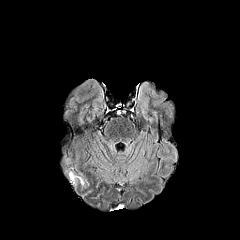
FLAIR MR image.
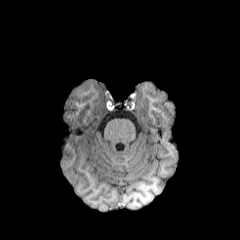
T1-weighted MR of the same slice.
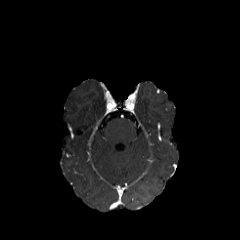
Same slice, post-contrast T1-weighted MR image.
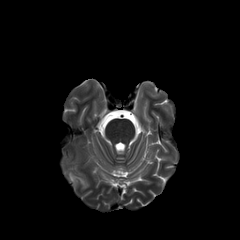
T2-weighted MRI.
240x240 px
{"edema": ["[69,174,86,187]"]}